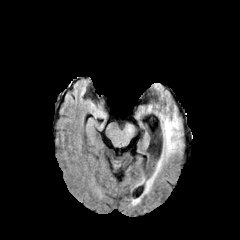
FLAIR magnetic resonance.
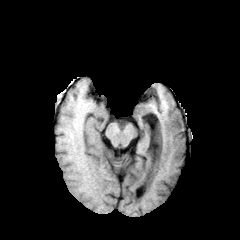
Same slice, T1-weighted MRI.
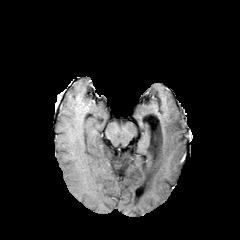
Post-contrast T1-weighted MRI.
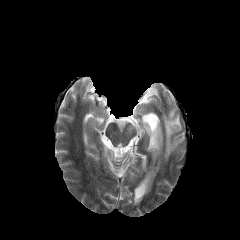
T2-weighted MR.
240x240
Edema: rect(146, 172, 155, 189); rect(162, 113, 181, 157).